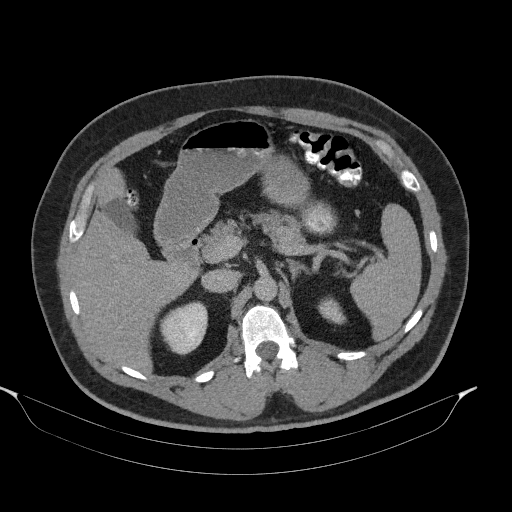

CT slice; Abdomen
Pancreatic tumor at [x1=277, y1=226, x2=291, y2=240].
Pancreas at [x1=251, y1=211, x2=303, y2=246], [x1=203, y1=220, x2=237, y2=257].